Field of view 240 mm wide, 1.00 mm slice spacing
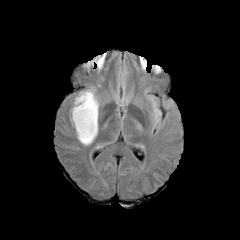
FLAIR magnetic resonance.
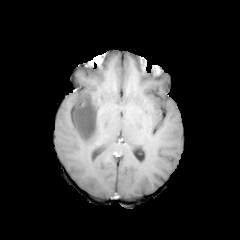
T1-weighted MRI.
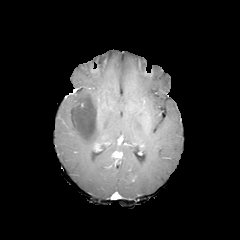
Post-contrast T1-weighted MR of the same slice.
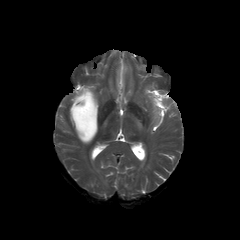
T2-weighted MR of the same slice.
edema: box=[69, 86, 100, 146]; box=[147, 95, 161, 125] | non-enhancing tumor core: box=[72, 91, 95, 139]